Computed tomography; 512x512 px; Abdomen

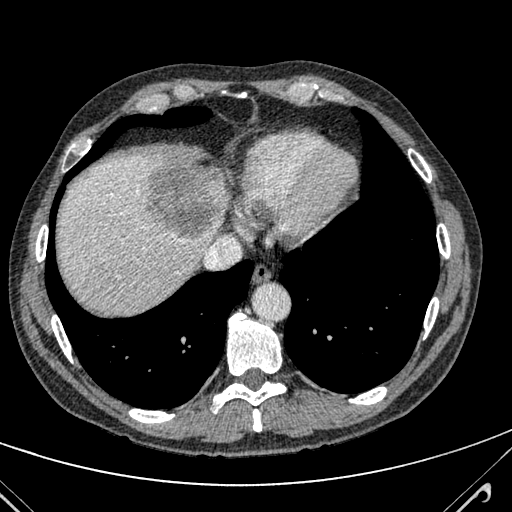 The hepatic lesion is bounded by box=[145, 160, 220, 238]. The liver is located at box=[58, 155, 227, 312].